CT image; Slice 464 of 629; Image width 400 mm
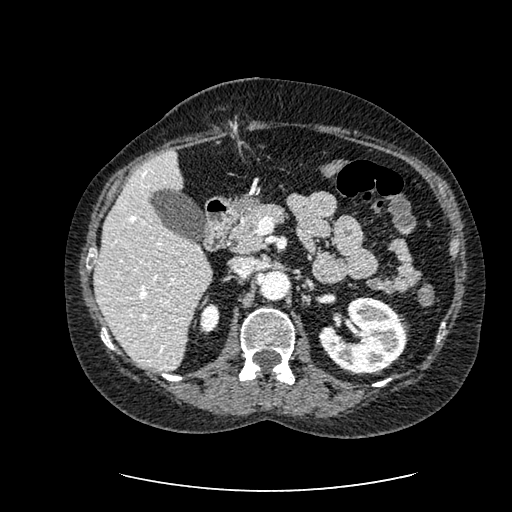 <segmentation>
  <kidney>[320,298,405,372], [201,304,218,331]</kidney>
  <liver>[94,152,212,370]</liver>
</segmentation>